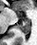 Magnetic resonance. Medial temporal lobe.

The anterior hippocampus is located at {"x1": 17, "y1": 11, "x2": 19, "y2": 13}. The posterior hippocampus lies within {"x1": 18, "y1": 20, "x2": 29, "y2": 34}.